FLAIR magnetic resonance.
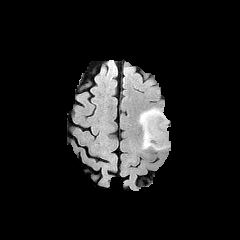
T1-weighted MR image.
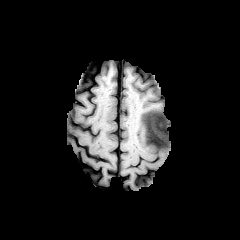
Post-contrast T1-weighted MR image.
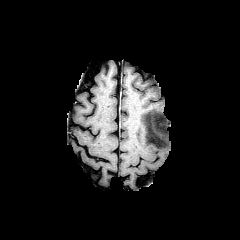
T2-weighted magnetic resonance.
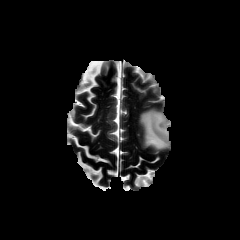
Brain
Edema = <bbox>142, 108, 168, 151</bbox>.
Non-enhancing tumor core = <bbox>141, 109, 157, 143</bbox>.